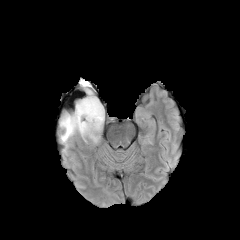
FLAIR MR image.
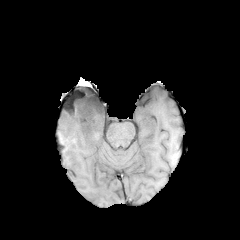
Same slice, T1-weighted MR.
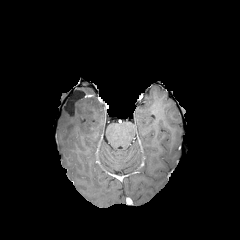
Post-contrast T1-weighted magnetic resonance.
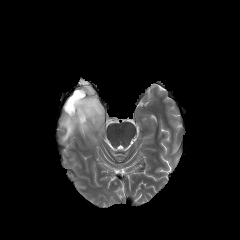
T2-weighted magnetic resonance.
Image size 240x240
The edema is bounded by (59, 83, 104, 147). The non-enhancing tumor core lies within (84, 92, 98, 104).